CT image 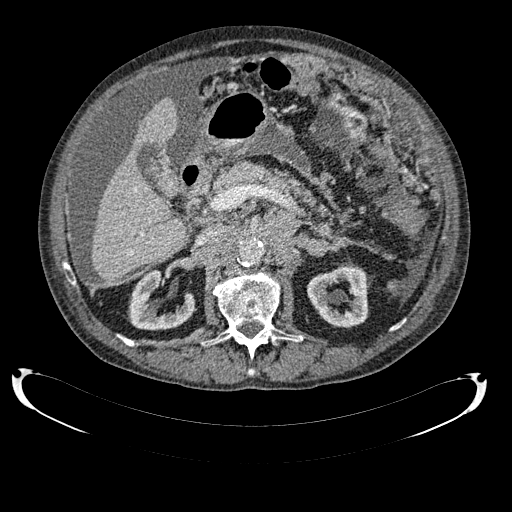
• liver: [92, 97, 186, 283]
• kidney: [307, 266, 367, 326], [129, 270, 194, 329]